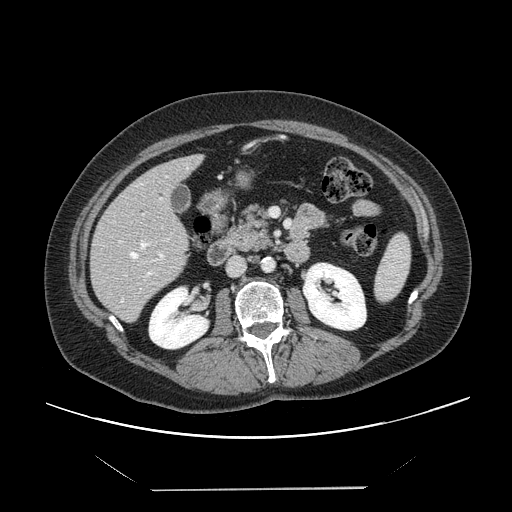 CT. Image size 512x512.
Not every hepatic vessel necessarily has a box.
Segmented structures:
- hepatic vessel: region(119, 241, 121, 242); region(129, 240, 151, 261); region(159, 198, 163, 201); region(144, 270, 156, 279); region(165, 239, 169, 241); region(150, 252, 164, 261)